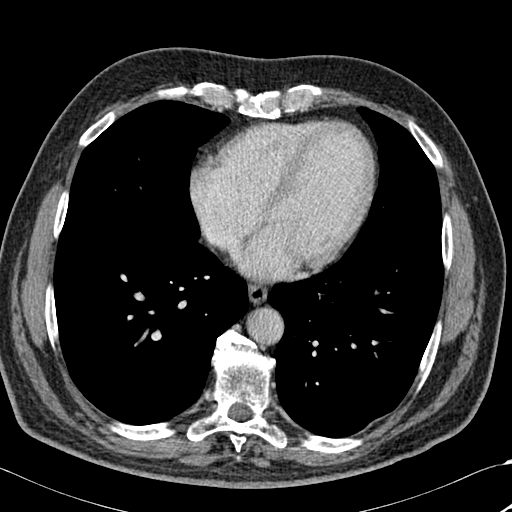

Thorax | CT scan slice
<segmentation>
  <bone>303, 436, 360, 452; 54, 193, 67, 235; 80, 112, 114, 145; 442, 216, 452, 266; 159, 83, 321, 118; 420, 325, 440, 379; 187, 331, 286, 451; 45, 288, 57, 341; 112, 424, 172, 440; 409, 123, 441, 165</bone>
  <lung>267, 107, 443, 437; 53, 100, 249, 425</lung>
</segmentation>